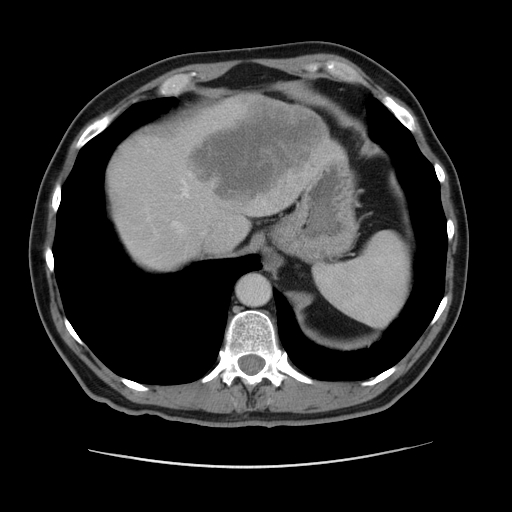

CT
* liver: (107,97,332,269)
* liver lesion: (188,101,325,202)